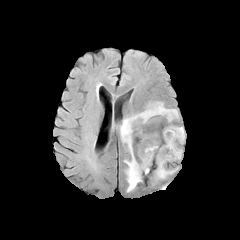
FLAIR MR.
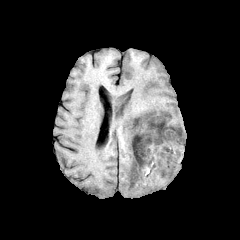
Same slice, T1-weighted MR.
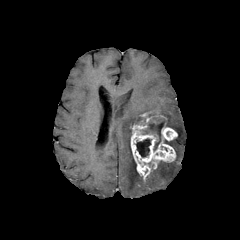
Post-contrast T1-weighted magnetic resonance.
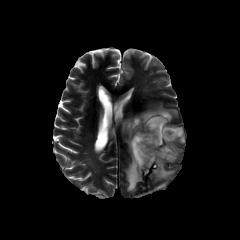
T2-weighted MRI.
non-enhancing_tumor_core:
  - (x1=163, y1=137, x2=177, y2=146)
  - (x1=135, y1=138, x2=152, y2=157)
  - (x1=133, y1=113, x2=167, y2=151)
edema:
  - (x1=154, y1=161, x2=176, y2=178)
  - (x1=168, y1=125, x2=184, y2=158)
  - (x1=120, y1=102, x2=178, y2=192)
enhancing_tumor:
  - (x1=131, y1=125, x2=177, y2=177)